512x512; Computed tomography

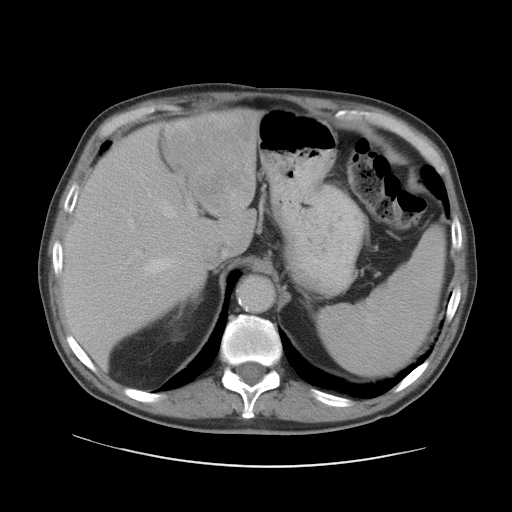
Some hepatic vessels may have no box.
Hepatic vessel — 135, 249, 142, 257; 154, 288, 158, 292; 133, 281, 134, 283; 164, 278, 168, 283; 127, 213, 134, 232; 162, 201, 176, 216; 169, 273, 171, 275; 114, 208, 123, 211; 153, 204, 155, 206; 177, 262, 179, 263; 148, 193, 150, 197; 144, 258, 173, 275; 188, 200, 192, 208; 188, 229, 190, 231.
Liver tumor — 162, 110, 259, 217.